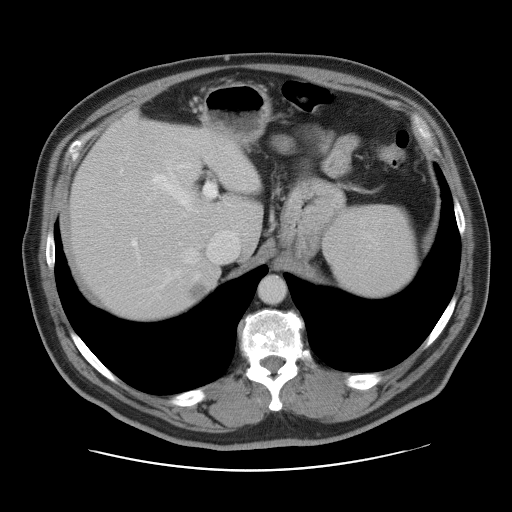 Abdomen. CT image. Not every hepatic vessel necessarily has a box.
Hepatic vessel at bbox=[219, 174, 221, 179]; bbox=[149, 168, 196, 211]; bbox=[207, 228, 238, 262]; bbox=[203, 182, 216, 197]; bbox=[191, 163, 200, 178]; bbox=[166, 270, 168, 274]; bbox=[185, 251, 195, 262]; bbox=[164, 279, 166, 282]; bbox=[192, 271, 200, 280]; bbox=[148, 198, 149, 199]; bbox=[176, 164, 188, 168]; bbox=[132, 239, 136, 247].
Liver tumor at bbox=[184, 283, 209, 300].